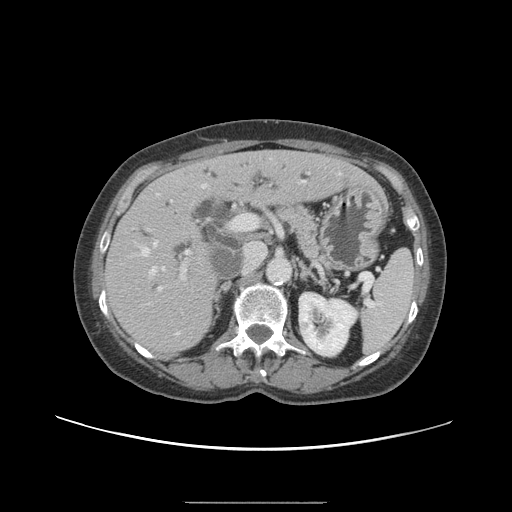 Image size 512x512. CT scan slice.

Pancreas: bounding box l=278, t=205, r=327, b=263.